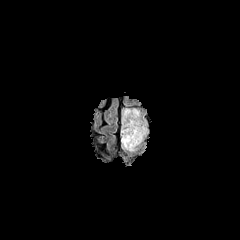
FLAIR MR.
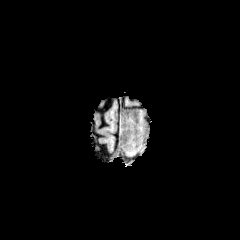
T1-weighted magnetic resonance of the same slice.
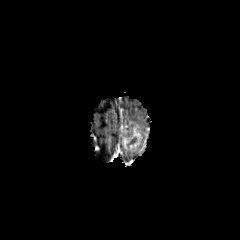
Post-contrast T1-weighted MR image.
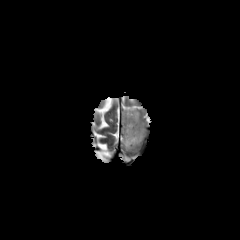
T2-weighted MRI.
Image size 240x240 | Brain
<segmentation>
  <non-enhancing_tumor_core>box(122, 123, 135, 137)</non-enhancing_tumor_core>
  <enhancing_tumor>box(120, 122, 142, 150)</enhancing_tumor>
  <edema>box(122, 108, 149, 137)</edema>
</segmentation>